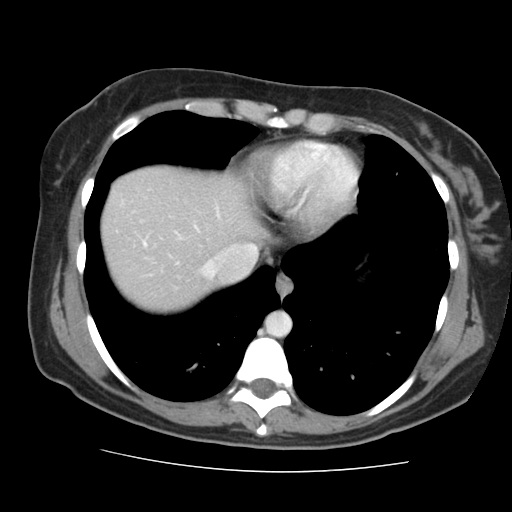
Image size 512x512; Computed tomography; Abdomen
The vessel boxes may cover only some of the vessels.
hepatic vessel: 143 243 145 244, 205 265 207 267, 209 271 212 276